CT scan slice. 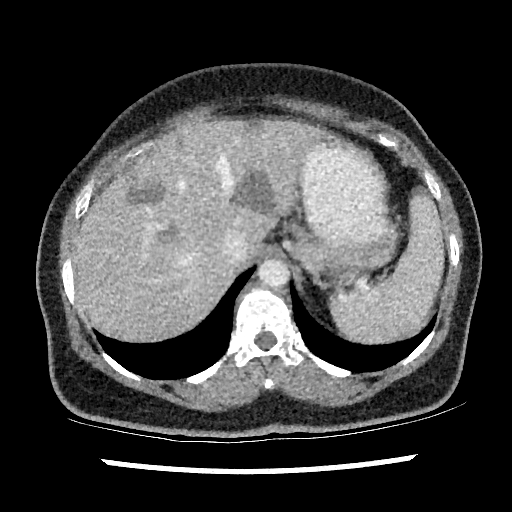 The liver is located at <box>71,119,325,339</box>. 4 focal liver lesion regions are bounded by <box>126,186,162,203</box>, <box>232,172,274,214</box>, <box>240,120,263,131</box>, <box>158,231,173,242</box>.